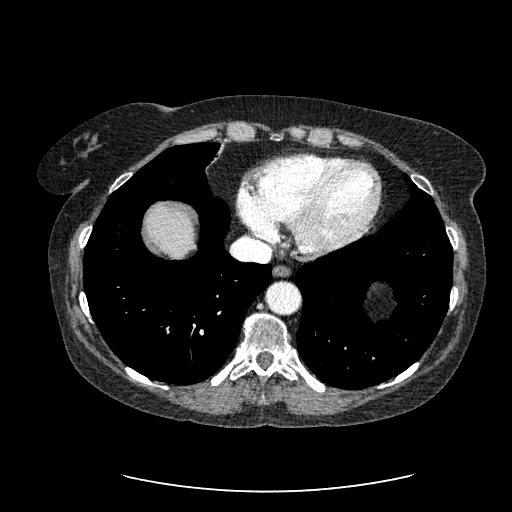
CT scan slice. - liver: [x1=145, y1=205, x2=194, y2=258]